FLAIR MRI.
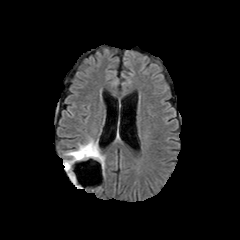
T1-weighted MR.
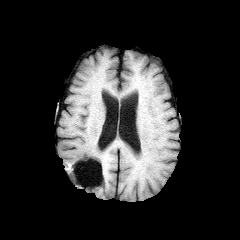
Post-contrast T1-weighted MRI.
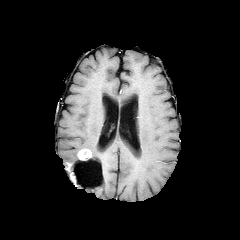
T2-weighted magnetic resonance.
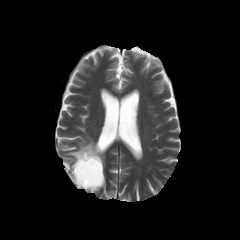
non-enhancing tumor core: box(67, 146, 100, 179) | edema: box(63, 136, 97, 169); box(96, 150, 105, 173) | enhancing tumor: box(77, 149, 92, 159)